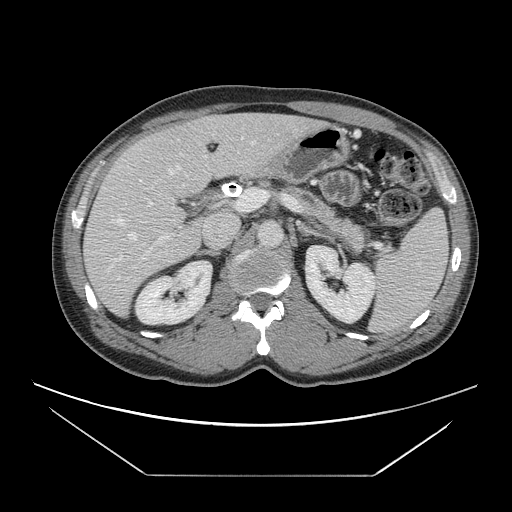

CT image
{
  "pancreas": [
    "left=286, top=186, right=364, bottom=252"
  ]
}